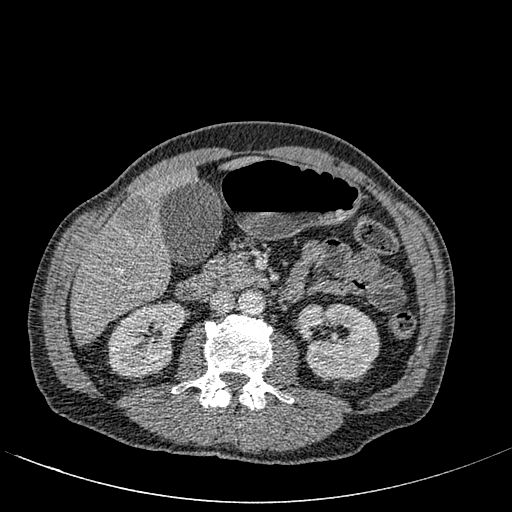
Computed tomography; Image size 512x512

Kidney: (left=298, top=304, right=378, bottom=378), (left=109, top=303, right=185, bottom=376).
Hepatic lesion: (left=117, top=195, right=155, bottom=233).
Liver: (left=222, top=156, right=261, bottom=169), (left=71, top=168, right=197, bottom=344).